Head
FLAIR magnetic resonance.
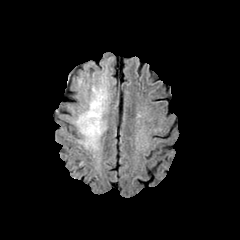
T1-weighted MR image.
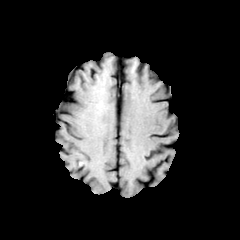
Post-contrast T1-weighted MR image.
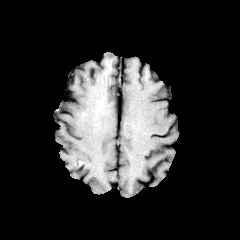
T2-weighted MRI.
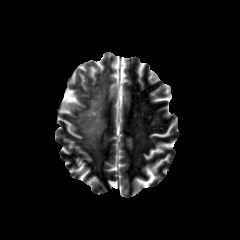
• edema: (76,87,106,148)
• non-enhancing tumor core: (85,91,104,128)